512x512 | CT slice
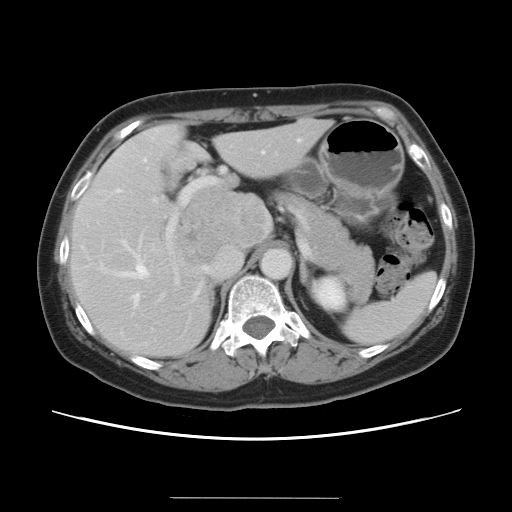
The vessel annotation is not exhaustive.
The liver tumor is bounded by bbox(175, 187, 266, 267). 14 hepatic vessel regions appear at bbox(166, 220, 175, 236); bbox(153, 198, 156, 201); bbox(181, 177, 217, 203); bbox(164, 216, 165, 217); bbox(116, 190, 120, 192); bbox(81, 247, 83, 248); bbox(194, 286, 200, 296); bbox(118, 240, 147, 278); bbox(99, 264, 102, 269); bbox(143, 159, 145, 161); bbox(297, 139, 300, 141); bbox(262, 152, 263, 153); bbox(203, 266, 208, 272); bbox(132, 294, 138, 304).